Image width 240 mm | Brain
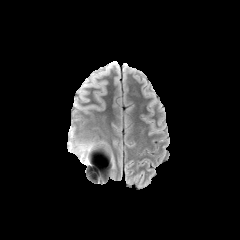
FLAIR MR.
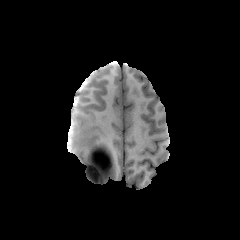
Same slice, T1-weighted MR image.
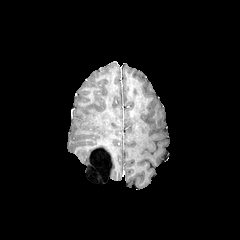
Post-contrast T1-weighted MR.
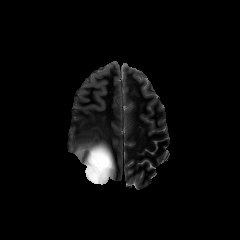
Same slice, T2-weighted MR image.
2 edema regions are bounded by left=88, top=170, right=108, bottom=182; left=75, top=143, right=102, bottom=171. The non-enhancing tumor core is bounded by left=88, top=152, right=106, bottom=176.